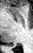
Image size 33x53, MRI slice
<segmentation>
  <posterior_hippocampus>bbox=[8, 44, 15, 45]</posterior_hippocampus>
</segmentation>